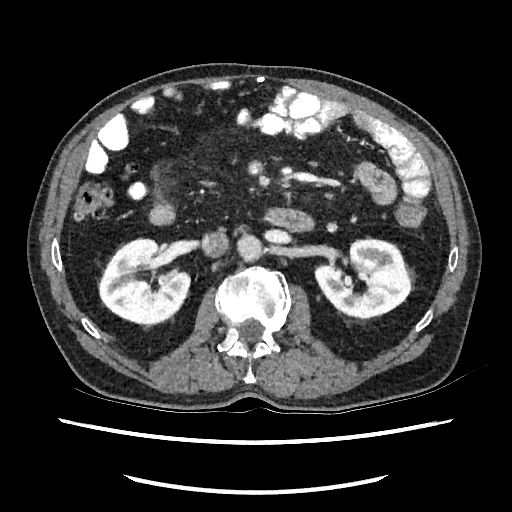 CT slice

Kidney: <box>98,238,190,326</box>, <box>315,238,411,318</box>.